CT, Field of view 369 mm wide, 0.80 mm slice spacing, Image size 512x512, Liver 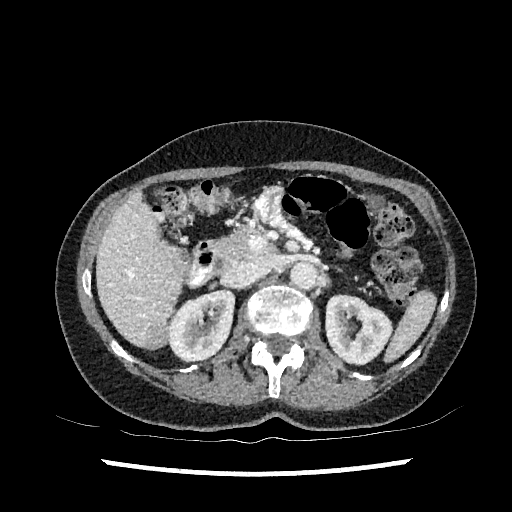 liver_lesion:
  - left=148, top=329, right=164, bottom=345
kidney:
  - left=169, top=291, right=234, bottom=360
  - left=326, top=296, right=391, bottom=363
liver:
  - left=97, top=192, right=183, bottom=347